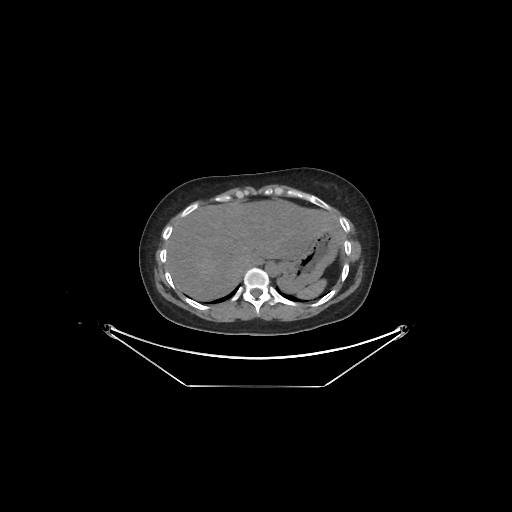 Image size 512x512 | Abdomen | CT
liver: x1=164 y1=199 x2=346 y2=299